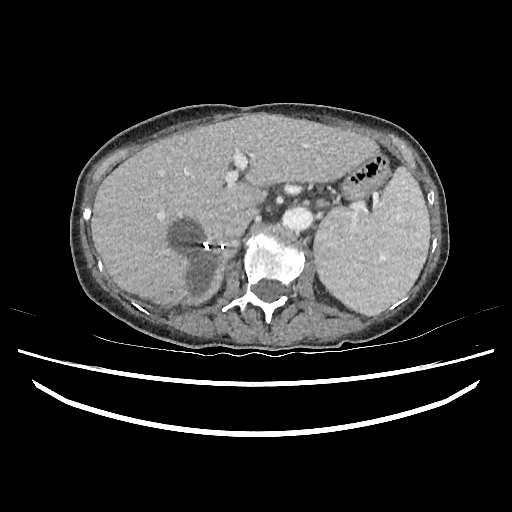
Abdomen. CT slice. 512x512.
{"liver": ["(91, 114, 376, 305)"], "hepatic_lesion": ["(170, 221, 217, 295)"]}